Slice 418 of 781, Computed tomography, Image width 400 mm

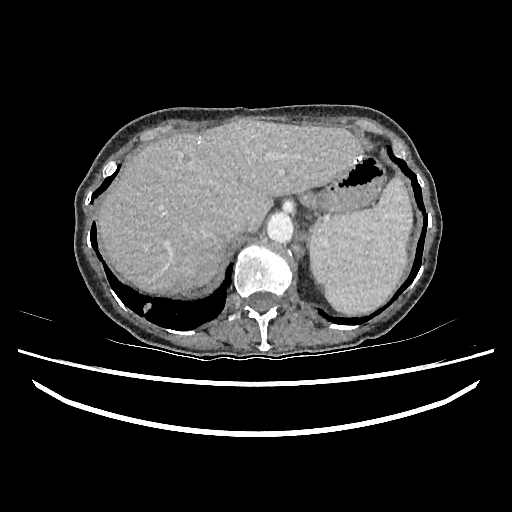

liver:
  - x1=100 y1=120 x2=362 y2=292